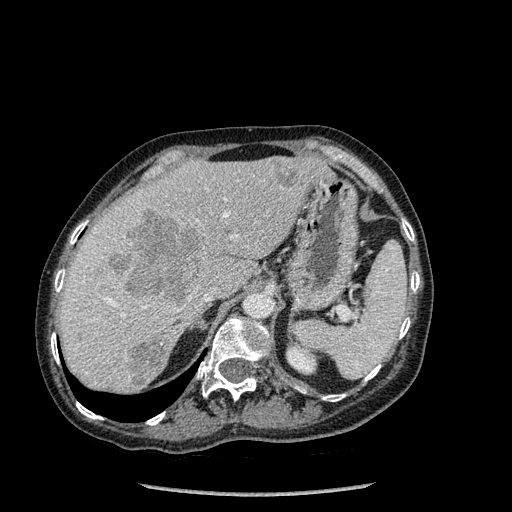
CT. Liver.
Bone: bounding box 146, 412, 165, 425; 54, 269, 65, 292; 364, 364, 380, 381; 51, 332, 59, 364; 197, 317, 271, 400; 70, 221, 87, 244; 402, 219, 414, 241; 398, 317, 410, 338; 322, 394, 345, 401; 410, 271, 419, 292; 76, 402, 103, 419.
Liver: bounding box 60, 156, 330, 393.
Lung: bounding box 66, 364, 196, 422.
Kidney: bounding box 287, 347, 315, 372.
Focal liver lesion: bounding box 125, 341, 164, 384; 276, 162, 299, 187; 125, 213, 201, 302; 108, 253, 130, 275.